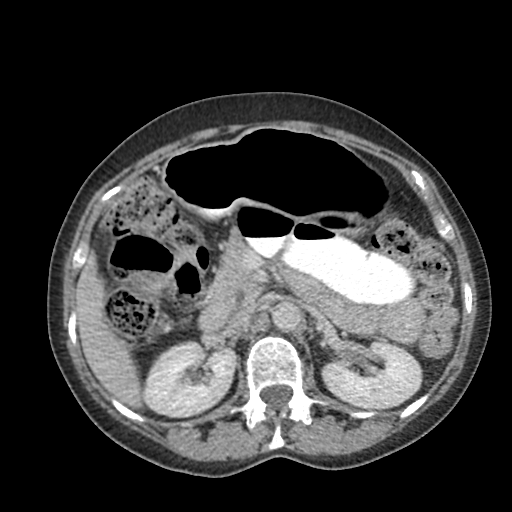

CT slice.

The colon tumor is at x1=128 y1=271 x2=172 y2=296.